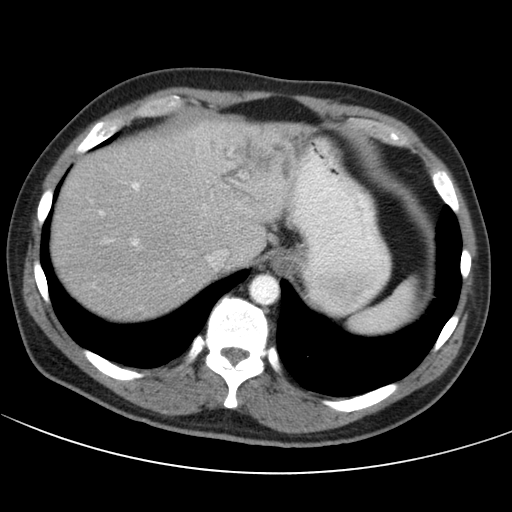

CT. Image size 512x512. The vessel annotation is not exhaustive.
Hepatic vessel = 100 210 102 214, 132 239 136 244, 132 183 137 188, 208 249 227 268.
Liver tumor = 280 127 300 143, 223 163 247 180, 241 140 272 169, 273 143 286 153, 283 160 290 177.